Slice index 46, CT slice 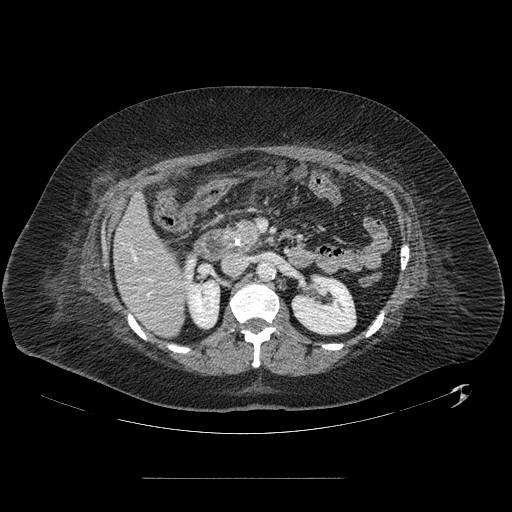

Findings:
• pancreatic tumor: (left=239, top=224, right=256, bottom=241)
• pancreas: (left=226, top=222, right=260, bottom=251)